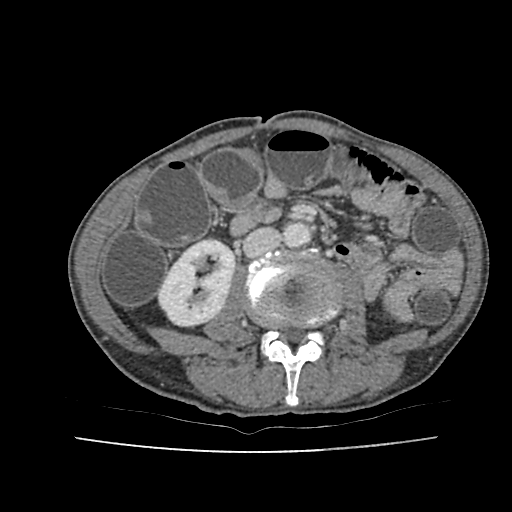 Computed tomography; Abdomen
{"kidney": ["<bbox>159, 241, 234, 325</bbox>"]}